CT image | 512x512 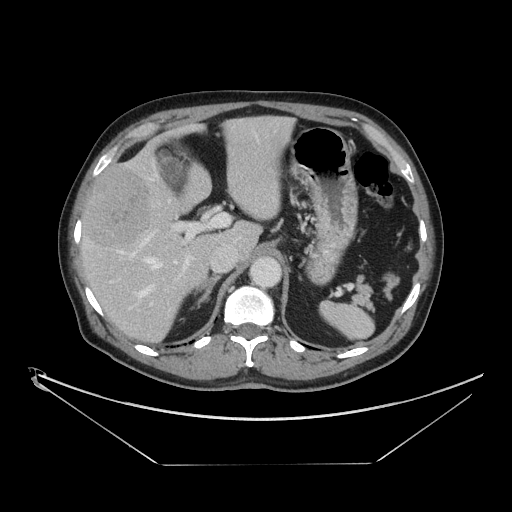

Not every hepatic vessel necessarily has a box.
hepatic_vessel:
  - (left=146, top=258, right=161, bottom=267)
  - (left=142, top=234, right=151, bottom=245)
  - (left=174, top=261, right=176, bottom=262)
  - (left=118, top=250, right=123, bottom=252)
  - (left=183, top=257, right=193, bottom=270)
  - (left=168, top=199, right=170, bottom=201)
  - (left=129, top=253, right=134, bottom=257)
  - (left=134, top=285, right=153, bottom=296)
  - (left=151, top=173, right=156, bottom=179)
liver_tumor:
  - (left=83, top=165, right=151, bottom=247)